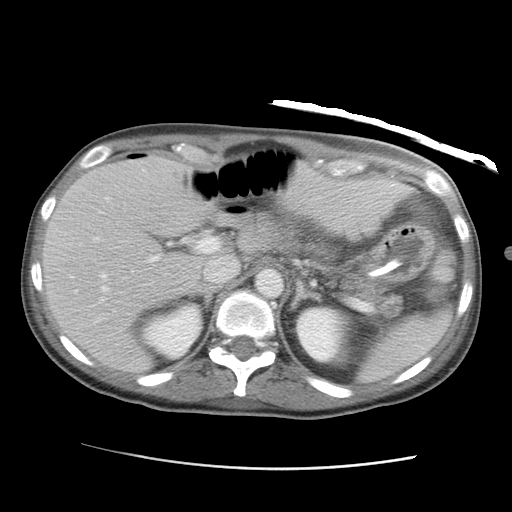 CT scan slice

Annotated regions:
• liver: <bbox>42, 155, 238, 373</bbox>, <bbox>239, 240, 253, 251</bbox>, <bbox>283, 171, 412, 231</bbox>
• kidney: <bbox>296, 307, 346, 361</bbox>, <bbox>144, 306, 201, 357</bbox>